FLAIR MR image.
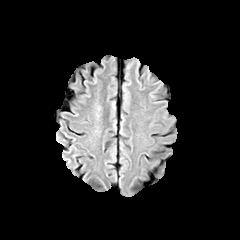
T1-weighted MR.
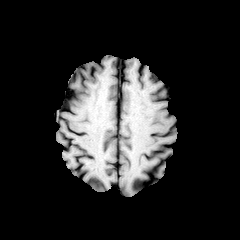
Post-contrast T1-weighted MR image.
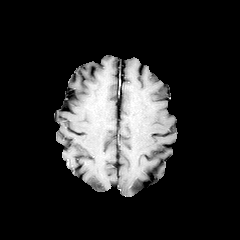
T2-weighted MR.
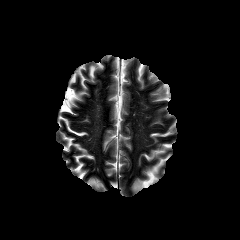
Brain.
edema: (x1=95, y1=105, x2=100, y2=117)